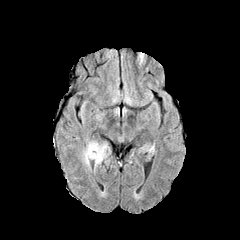
FLAIR MRI.
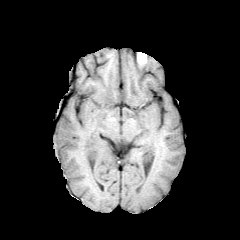
T1-weighted MR image.
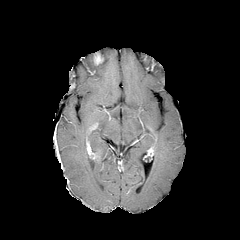
Post-contrast T1-weighted MRI.
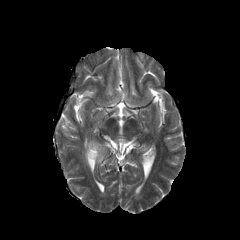
T2-weighted magnetic resonance.
240x240, Brain
edema:
  - left=90, top=140, right=110, bottom=172
  - left=79, top=146, right=91, bottom=172